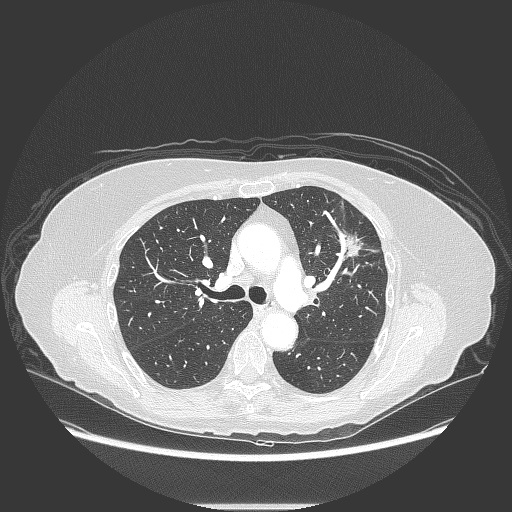 Computed tomography, 512x512
{
  "lung_tumor": [
    "x1=336 y1=228 x2=365 y2=261"
  ]
}